Slice 431/696, Computed tomography

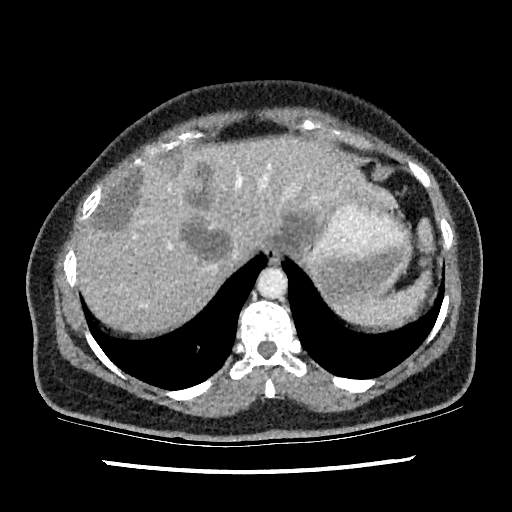

<segmentation>
  <liver>l=76, t=135, r=395, b=331; l=276, t=244, r=300, b=255</liver>
  <hepatic_lesion>l=181, t=218, r=232, b=260; l=95, t=171, r=143, b=230; l=268, t=213, r=314, b=252; l=196, t=165, r=213, b=182; l=187, t=184, r=214, b=208</hepatic_lesion>
</segmentation>